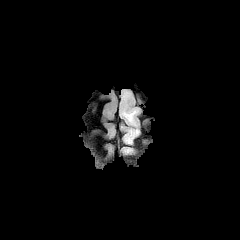
FLAIR MR image.
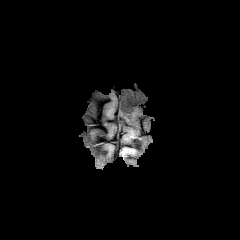
T1-weighted magnetic resonance of the same slice.
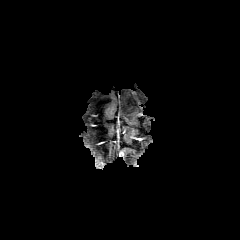
Post-contrast T1-weighted magnetic resonance.
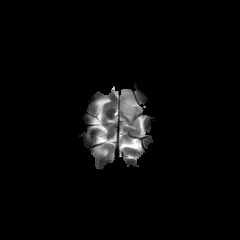
Same slice, T2-weighted MR.
Edema = x1=136, y1=116, x2=139, y2=135; x1=119, y1=89, x2=140, y2=118.
Non-enhancing tumor core = x1=124, y1=107, x2=137, y2=135.